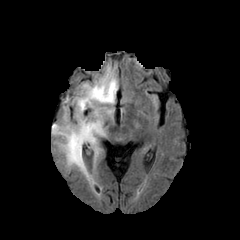
FLAIR MR image.
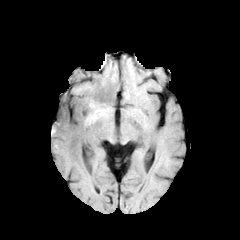
T1-weighted MR image of the same slice.
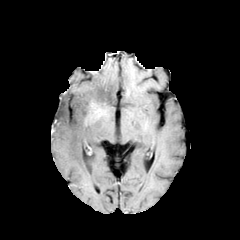
Same slice, post-contrast T1-weighted MRI.
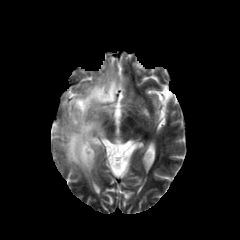
T2-weighted MR image of the same slice.
240x240 px. Head.
Annotated regions:
* edema: [51, 62, 118, 183]